512x512 | CT slice | Slice 66/93

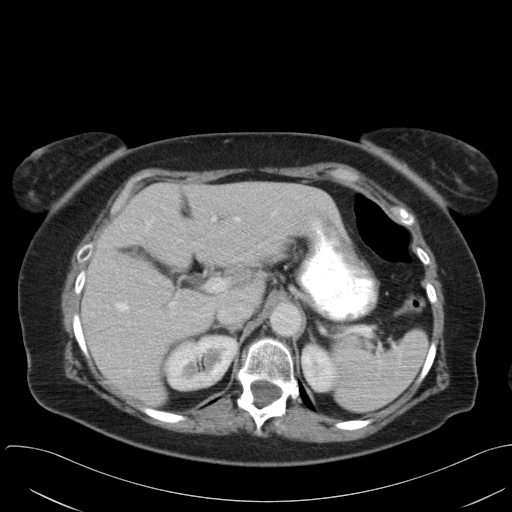

<segmentation>
  <spleen>[333, 331, 428, 411]</spleen>
</segmentation>